FLAIR MR image.
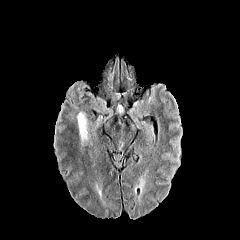
T1-weighted MRI.
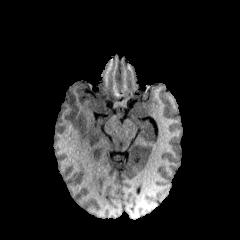
Post-contrast T1-weighted MR image.
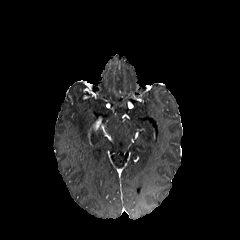
T2-weighted magnetic resonance.
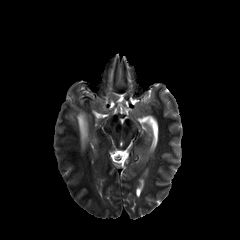
Brain
The edema is located at bbox(77, 113, 88, 145).